FLAIR MR image.
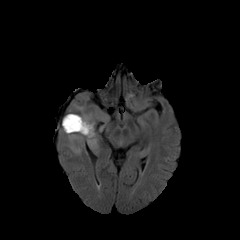
T1-weighted magnetic resonance.
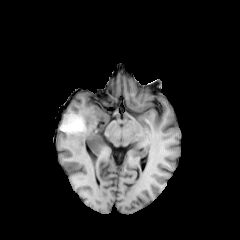
Post-contrast T1-weighted magnetic resonance.
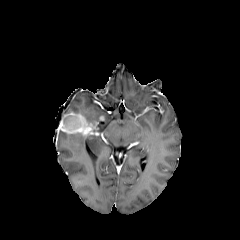
T2-weighted MR.
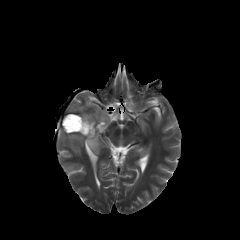
Brain
Enhancing tumor: bounding box x1=58, y1=113, x2=97, y2=136.
Edema: bounding box x1=68, y1=100, x2=107, y2=151; x1=62, y1=132, x2=87, y2=154.